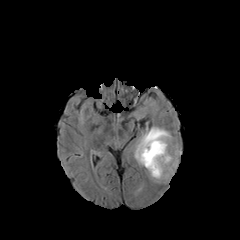
FLAIR MR image.
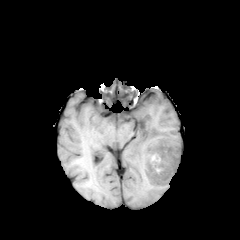
T1-weighted MR image.
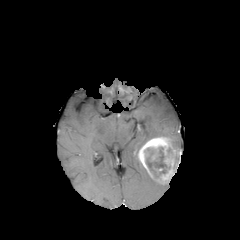
Post-contrast T1-weighted MR image.
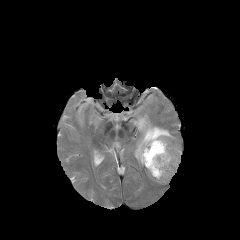
T2-weighted MR image.
240x240; Brain
{"non-enhancing_tumor_core": ["x1=145 y1=147 x2=179 y2=179"], "edema": ["x1=130 y1=121 x2=181 y2=167"], "enhancing_tumor": ["x1=157 y1=155 x2=175 y2=182", "x1=138 y1=137 x2=172 y2=178"]}